CT slice, Field of view 373x373 mm

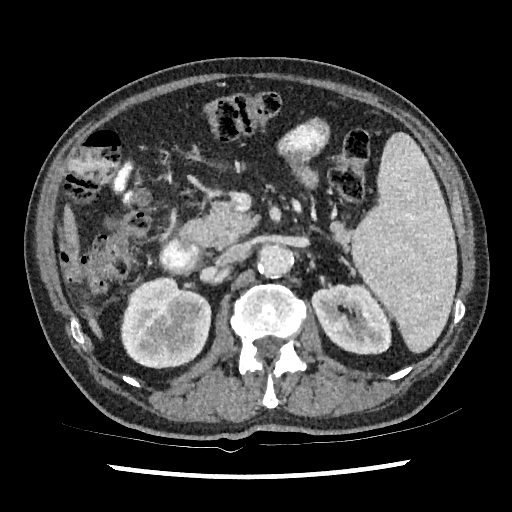

focal_liver_lesion:
  - 69,243,76,253
kidney:
  - 312,285,390,353
  - 122,278,210,367
liver:
  - 65,263,76,280
  - 87,313,101,336
  - 64,206,77,260